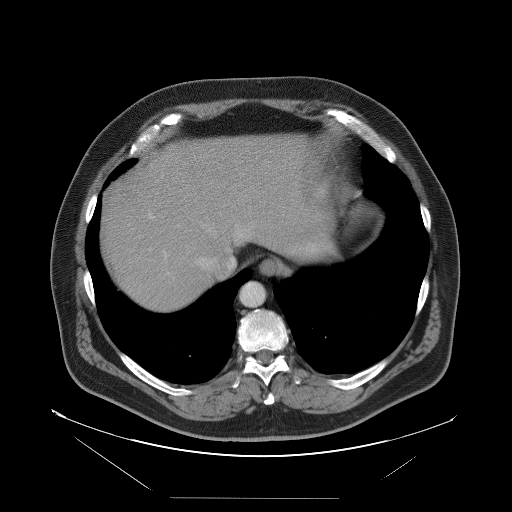

512x512, CT image, Liver

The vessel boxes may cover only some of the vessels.
Hepatic vessel at (x1=239, y1=233, x2=240, y2=237), (x1=163, y1=251, x2=167, y2=258), (x1=166, y1=272, x2=168, y2=274), (x1=148, y1=212, x2=153, y2=218), (x1=200, y1=258, x2=207, y2=264), (x1=246, y1=229, x2=248, y2=230), (x1=235, y1=239, x2=238, y2=243).